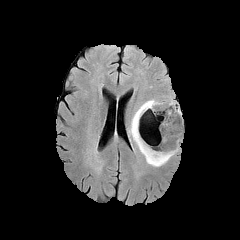
FLAIR MR.
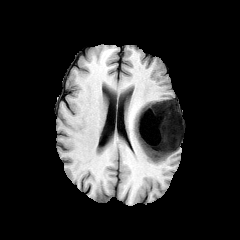
T1-weighted MRI of the same slice.
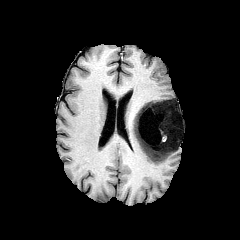
Post-contrast T1-weighted MR image.
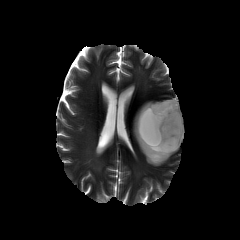
Same slice, T2-weighted magnetic resonance.
240x240.
The non-enhancing tumor core is bounded by (144,102,181,158). The edema appears at (128,98,181,166).